Brain. Slice 86/155. Image size 240x240.
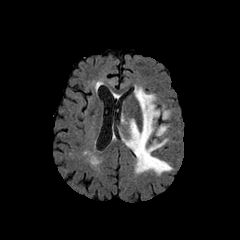
FLAIR MRI.
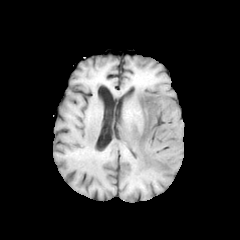
Same slice, T1-weighted MR.
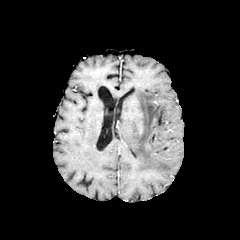
Post-contrast T1-weighted MR image.
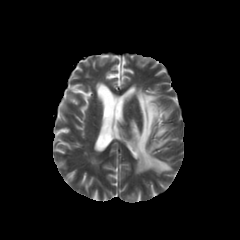
T2-weighted MR.
The edema is bounded by 120:85:173:174.